Image width 498 mm, CT slice
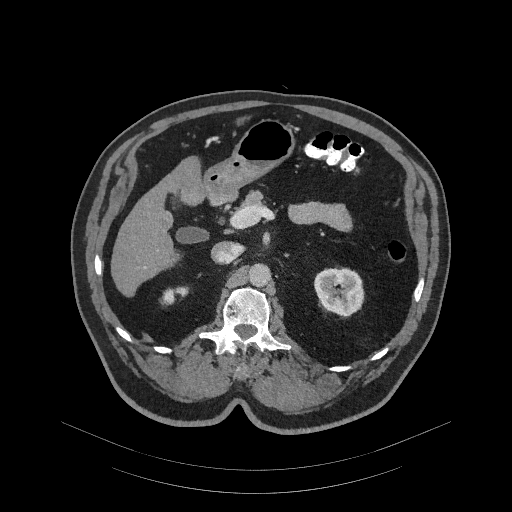

The pancreas is at left=239, top=191, right=263, bottom=208.